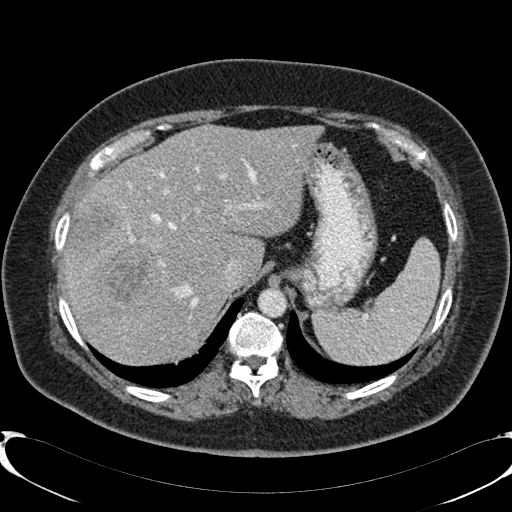
CT image
Liver lesion = (68,205,115,258), (95,246,157,312), (198,330,206,341).
Liver = (63,125,324,366).